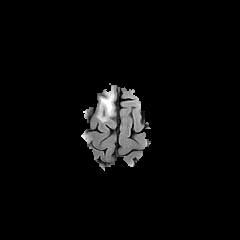
FLAIR magnetic resonance.
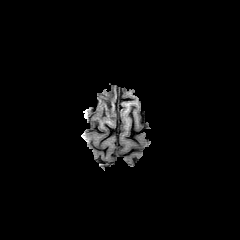
Same slice, T1-weighted magnetic resonance.
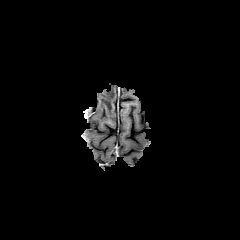
Same slice, post-contrast T1-weighted MRI.
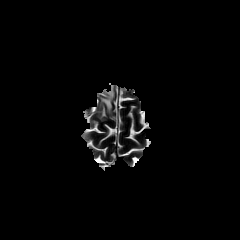
T2-weighted MR image.
The non-enhancing tumor core is at left=100, top=99, right=112, bottom=115. The edema is located at left=97, top=90, right=115, bottom=122.